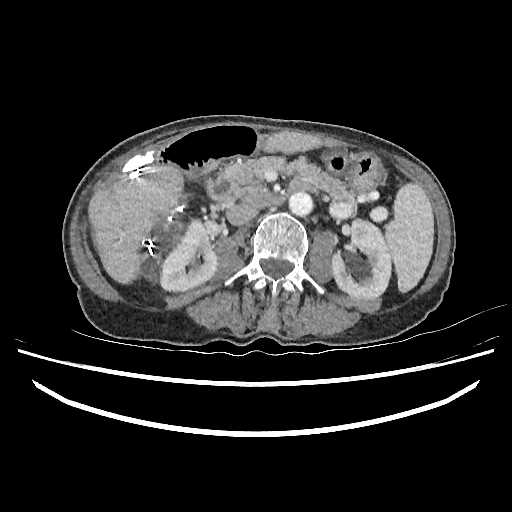

CT
2 liver regions are bounded by l=264, t=132, r=334, b=152; l=88, t=166, r=183, b=284. 2 kidney regions appear at l=161, t=221, r=220, b=290; l=332, t=221, r=390, b=299. 2 hepatic lesion regions are bounded by l=91, t=225, r=97, b=252; l=141, t=231, r=170, b=280.